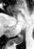 Hippocampus, MR
Posterior hippocampus = 12,34,23,43.